Image size 240x240
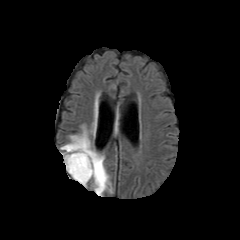
FLAIR magnetic resonance.
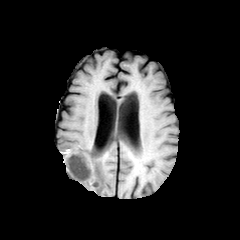
T1-weighted MR.
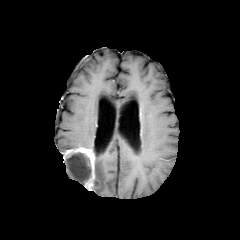
Post-contrast T1-weighted MRI.
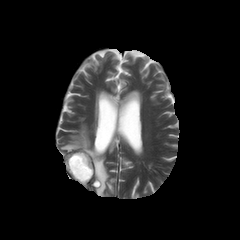
T2-weighted MR.
{
  "non-enhancing_tumor_core": [
    "box=[63, 149, 91, 185]"
  ],
  "edema": [
    "box=[93, 150, 112, 194]",
    "box=[60, 130, 92, 153]"
  ],
  "enhancing_tumor": [
    "box=[74, 147, 95, 177]"
  ]
}